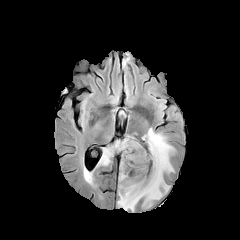
FLAIR MR image.
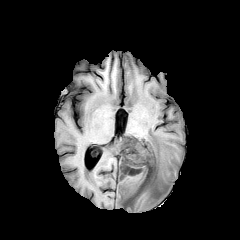
T1-weighted magnetic resonance.
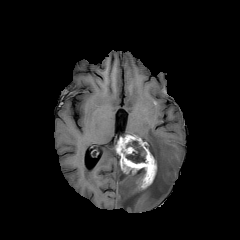
Post-contrast T1-weighted MR of the same slice.
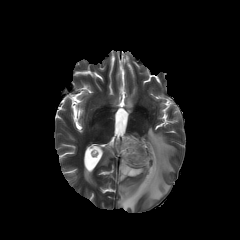
T2-weighted magnetic resonance.
<segmentation>
  <enhancing_tumor>rect(116, 135, 157, 189)</enhancing_tumor>
  <non-enhancing_tumor_core>rect(140, 140, 155, 160); rect(128, 167, 146, 192); rect(126, 148, 145, 163)</non-enhancing_tumor_core>
  <edema>rect(117, 127, 173, 211); rect(131, 172, 141, 181); rect(132, 140, 145, 159); rect(119, 169, 127, 181); rect(84, 171, 92, 183); rect(99, 140, 117, 165)</edema>
</segmentation>